CT | Image width 341 mm | Slice 186 of 192 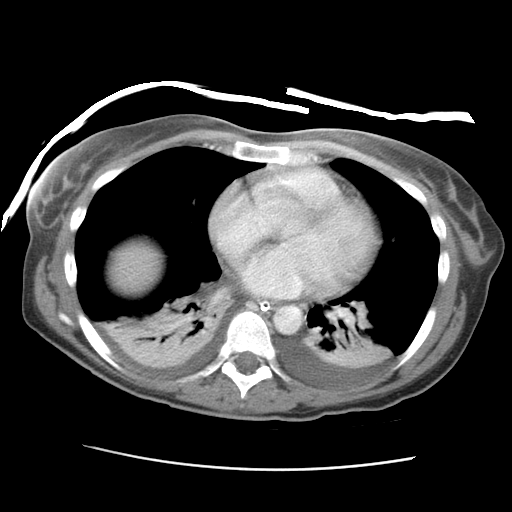
liver: 115,248,155,286